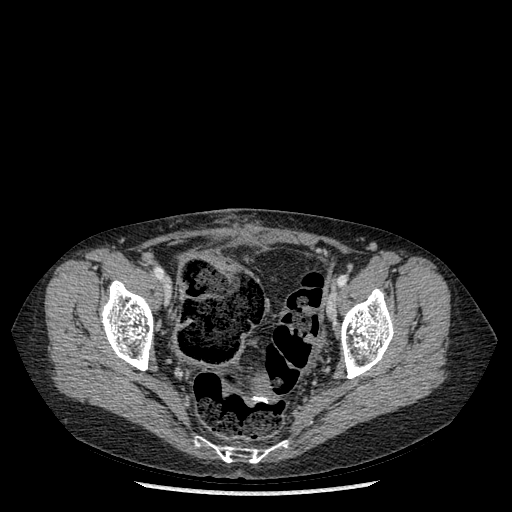
CT image

- bone: (x1=341, y1=288, x2=394, y2=378), (x1=194, y1=436, x2=288, y2=463), (x1=100, y1=280, x2=153, y2=370)